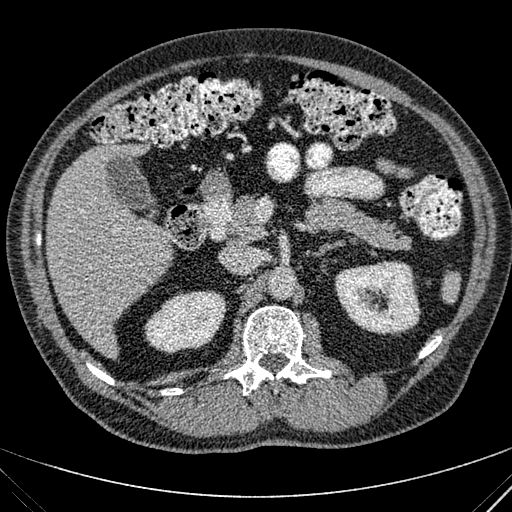 Abdomen; CT slice

Kidney: bounding box box(145, 291, 225, 352); box(336, 261, 419, 333).
Liver: bounding box box(46, 144, 172, 358).